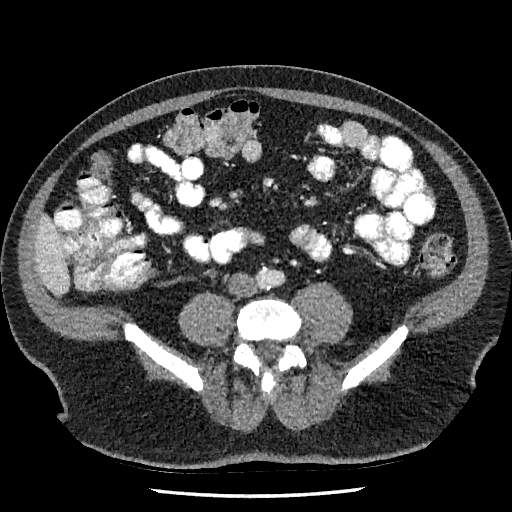

CT slice

<segmentation>
  <liver>[x1=36, y1=215, x2=69, y2=293]</liver>
</segmentation>